FLAIR MR image.
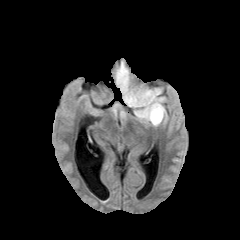
T1-weighted magnetic resonance.
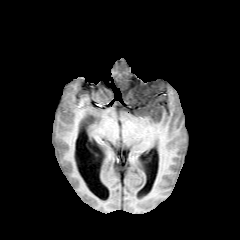
Post-contrast T1-weighted MR image.
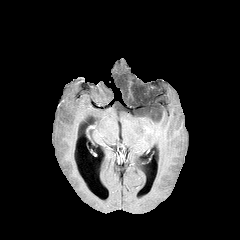
T2-weighted magnetic resonance.
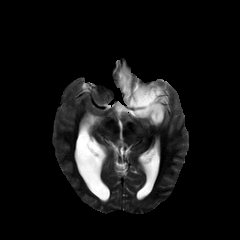
Brain
2 non-enhancing tumor core regions appear at bbox=[120, 70, 125, 84]; bbox=[130, 83, 165, 121]. 2 edema regions are located at bbox=[114, 61, 138, 108]; bbox=[112, 95, 168, 127].